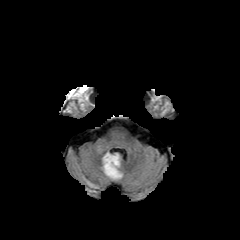
FLAIR MR.
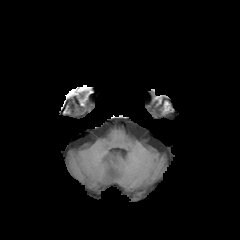
T1-weighted MR image.
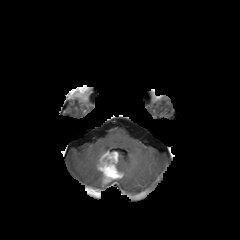
Post-contrast T1-weighted MRI of the same slice.
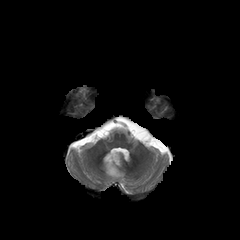
Same slice, T2-weighted MR.
Head.
Segmented structures:
• enhancing tumor: box=[102, 162, 114, 175]
• non-enhancing tumor core: box=[100, 152, 121, 177]
• edema: box=[116, 155, 122, 175]